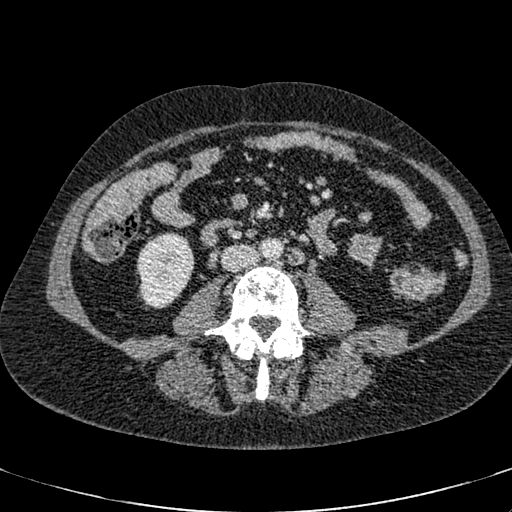 Image size 512x512 | Abdomen | Computed tomography
Kidney at box=[137, 234, 193, 307].